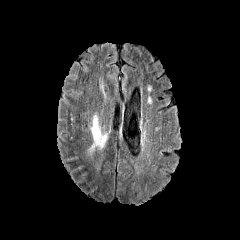
FLAIR MRI.
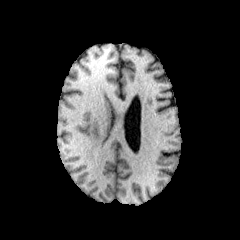
T1-weighted MR image.
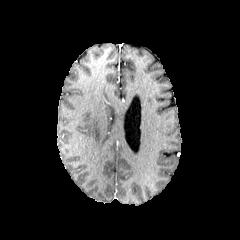
Post-contrast T1-weighted magnetic resonance.
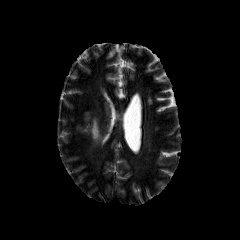
Same slice, T2-weighted MR image.
The edema is bounded by left=91, top=115, right=107, bottom=147.